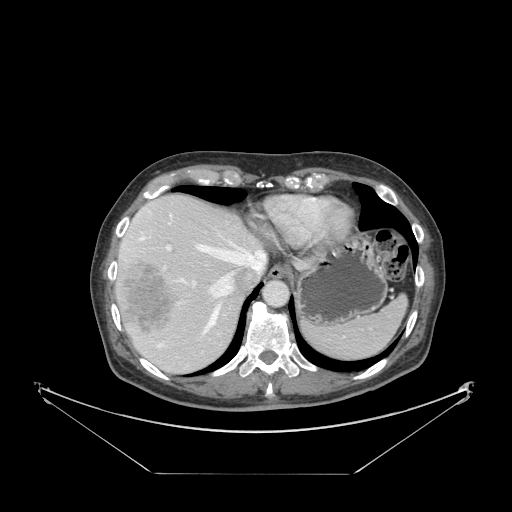 CT
Spleen: rect(301, 297, 406, 360).